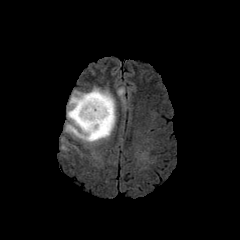
FLAIR MR image.
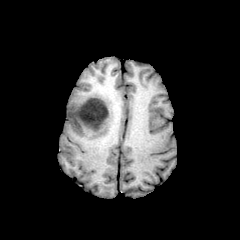
Same slice, T1-weighted magnetic resonance.
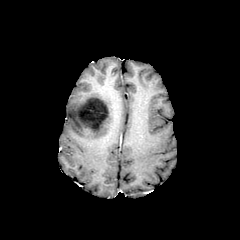
Post-contrast T1-weighted magnetic resonance of the same slice.
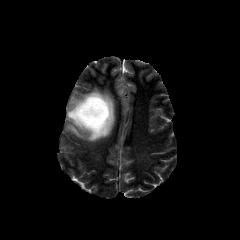
T2-weighted magnetic resonance.
Image size 240x240
Non-enhancing tumor core: bounding box (71, 91, 114, 139).
Edema: bounding box (65, 88, 116, 143).